Field of view 240 mm wide, 1.00 mm slice spacing, Head, Image size 240x240
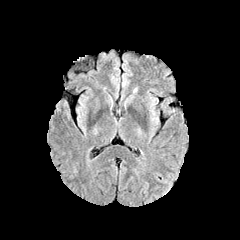
FLAIR MR image.
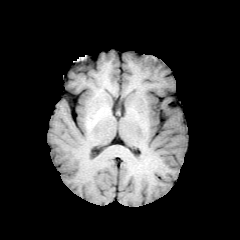
T1-weighted MR.
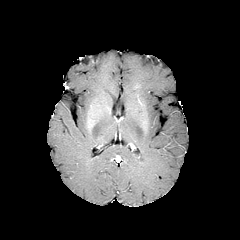
Post-contrast T1-weighted MR image.
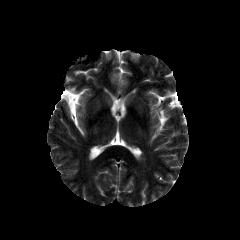
Same slice, T2-weighted MR.
Edema at <bbox>150, 100, 158, 122</bbox>.